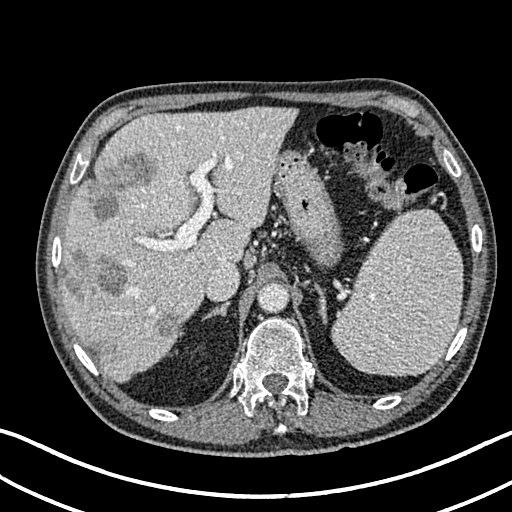

CT slice. Annotated regions:
• focal liver lesion: box=[65, 249, 127, 302]; box=[87, 155, 157, 219]; box=[91, 340, 114, 354]; box=[155, 315, 180, 337]
• liver: box=[64, 107, 296, 378]